FLAIR magnetic resonance.
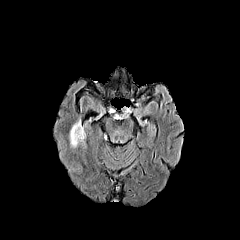
T1-weighted MR image.
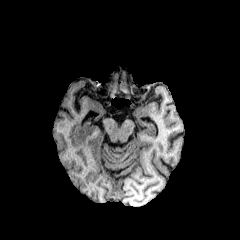
Post-contrast T1-weighted magnetic resonance.
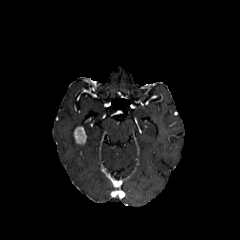
T2-weighted MRI.
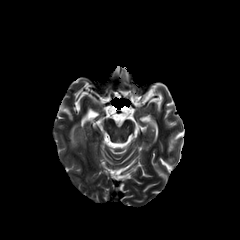
Enhancing tumor — (73, 126, 86, 144).
Edema — (68, 120, 81, 148).